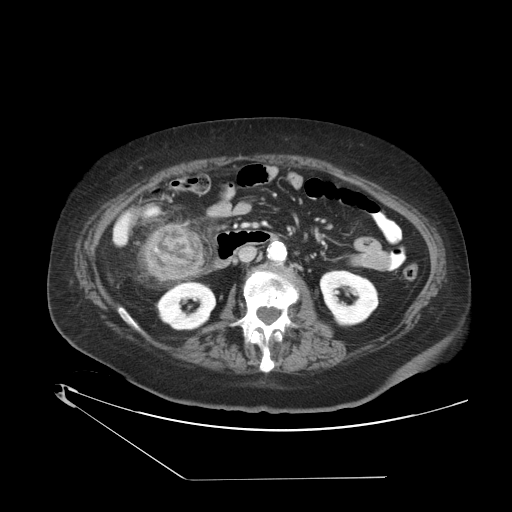

CT scan slice.
Annotated regions:
- colon tumor: bbox=[142, 225, 203, 279]